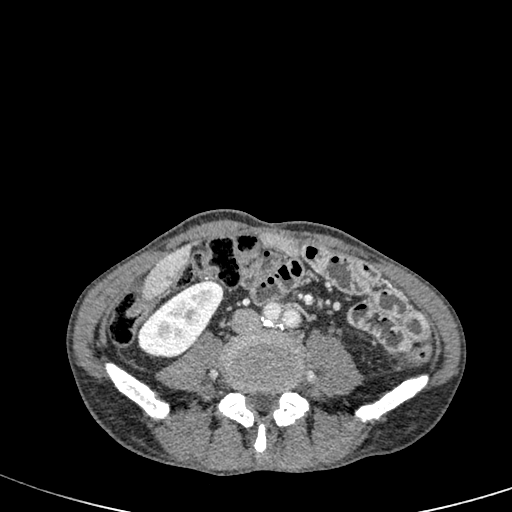

CT; Liver

The liver is at [x1=143, y1=240, x2=199, y2=299]. The kidney appears at [x1=139, y1=281, x2=222, y2=356].